Image width 399 mm | CT image | Liver
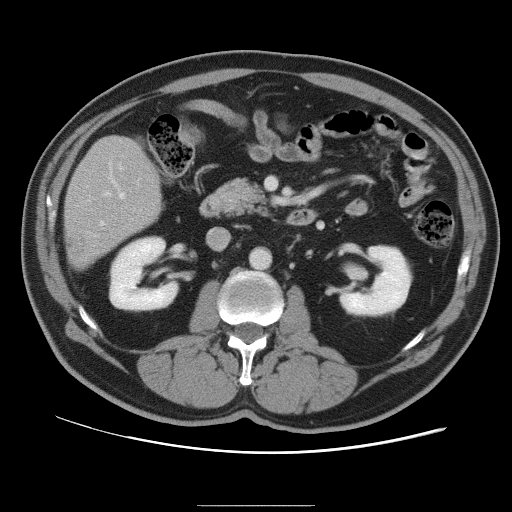 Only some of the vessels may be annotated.
<segmentation>
  <hepatic_vessel>(94, 235, 97, 236), (108, 161, 124, 197), (136, 179, 138, 183), (104, 191, 110, 195), (119, 164, 123, 168), (87, 185, 88, 186), (100, 221, 104, 225)</hepatic_vessel>
  <liver_tumor>(69, 230, 85, 257)</liver_tumor>
</segmentation>